FLAIR MR.
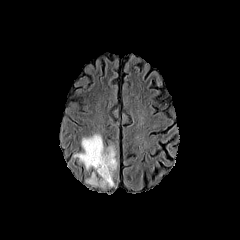
T1-weighted MR image.
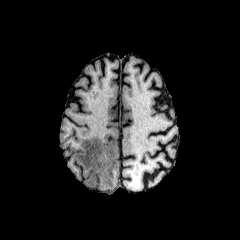
Post-contrast T1-weighted MRI.
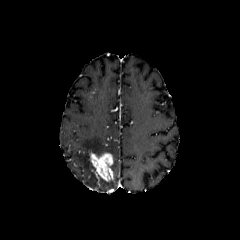
T2-weighted MRI.
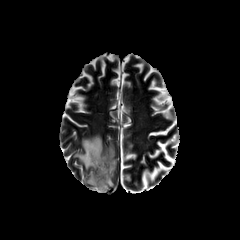
Image size 240x240
edema:
  - bbox(99, 177, 114, 188)
  - bbox(74, 134, 103, 171)
  - bbox(86, 172, 96, 185)
  - bbox(109, 147, 117, 171)
enhancing_tumor:
  - bbox(89, 152, 114, 181)